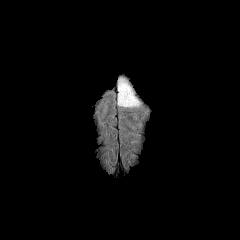
FLAIR MR image.
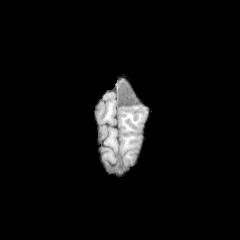
T1-weighted MR image.
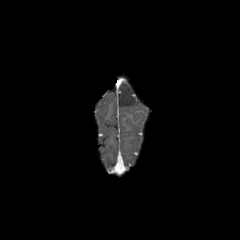
Post-contrast T1-weighted MR image.
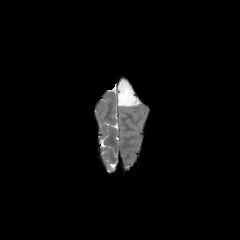
T2-weighted MR image of the same slice.
Head
Edema: bounding box (119,83,138,107).